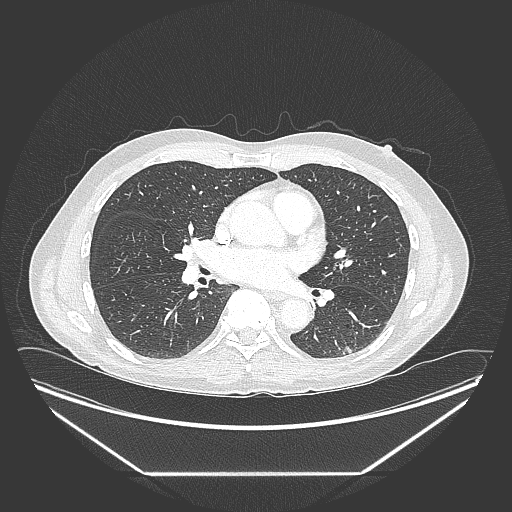 Computed tomography | 512x512 px
Lung tumor — x1=342, y1=346, x2=352, y2=355.